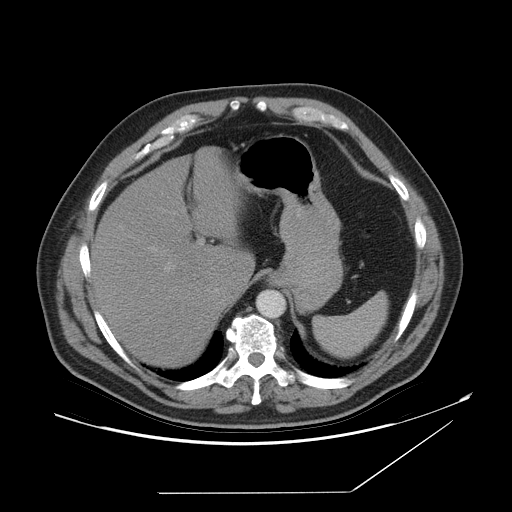

CT image

The spleen is bounded by [x1=314, y1=294, x2=387, y2=357].